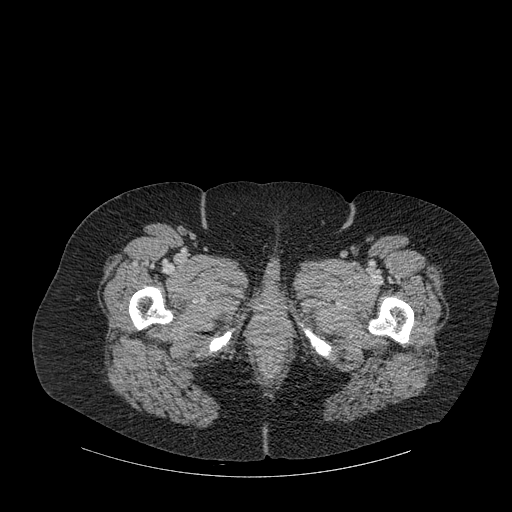
Computed tomography
{"bone": [{"x1": 209, "y1": 331, "x2": 231, "y2": 351}, {"x1": 305, "y1": 329, "x2": 330, "y2": 355}, {"x1": 369, "y1": 297, "x2": 413, "y2": 343}, {"x1": 129, "y1": 287, "x2": 172, "y2": 329}]}